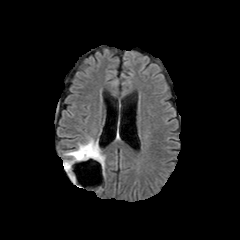
FLAIR MR.
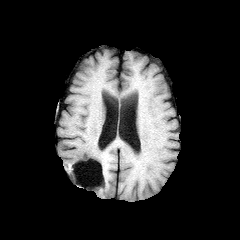
T1-weighted MR of the same slice.
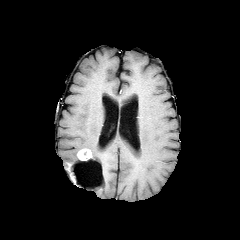
Same slice, post-contrast T1-weighted magnetic resonance.
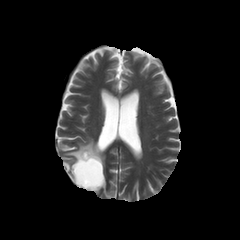
T2-weighted MR image.
Non-enhancing tumor core: bounding box (67, 147, 103, 181).
Enhancing tumor: bounding box (76, 148, 93, 160).
Edema: bounding box (64, 135, 105, 176).